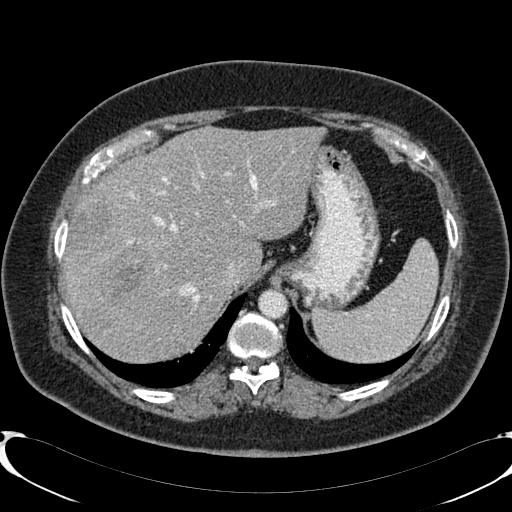

CT slice; Liver

* hepatic lesion: [99,248,149,305], [72,205,119,261]
* liver: [65,127,321,362]